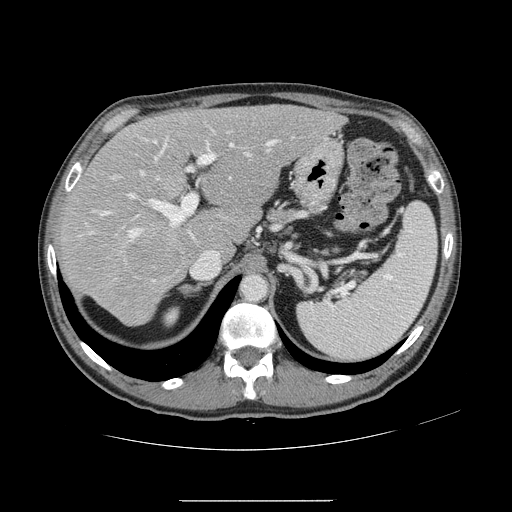 Abdomen, CT slice

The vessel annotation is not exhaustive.
The liver tumor lies within (126, 237, 179, 277). The largest 15 hepatic vessel regions (of 23) appear at (128, 193, 135, 197), (129, 228, 140, 241), (150, 194, 197, 223), (91, 210, 108, 216), (230, 143, 233, 146), (155, 156, 158, 160), (199, 145, 215, 163), (89, 229, 94, 233), (161, 136, 168, 153), (111, 175, 117, 179), (140, 171, 143, 175), (245, 151, 249, 155), (211, 129, 214, 133), (188, 231, 193, 237), (266, 140, 275, 151).